Computed tomography

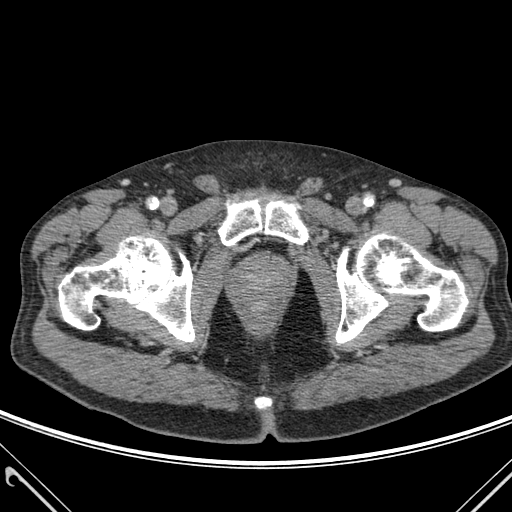

bone: 336:234:467:343, 218:200:308:245, 58:237:194:341, 255:397:270:408